Slice 22/39; 512x512; Image width 353 mm; CT image 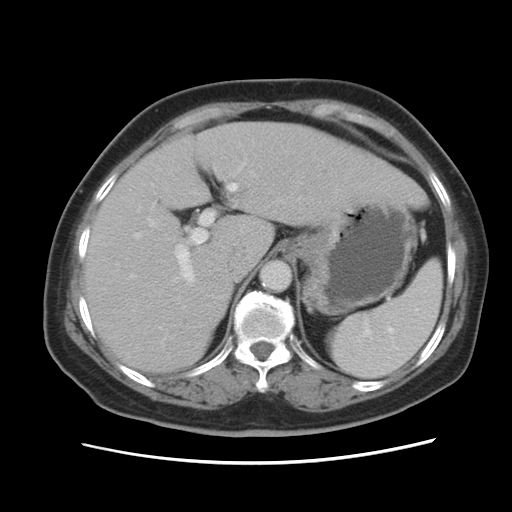
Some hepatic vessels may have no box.
Segmented structures:
* hepatic vessel: <bbox>183, 306, 184, 308</bbox>, <bbox>188, 211, 215, 244</bbox>, <bbox>131, 274, 135, 277</bbox>, <bbox>175, 244, 195, 282</bbox>, <bbox>135, 232, 142, 238</bbox>, <bbox>148, 218, 155, 226</bbox>, <bbox>173, 278, 179, 281</bbox>, <bbox>116, 262, 118, 264</bbox>, <bbox>227, 183, 237, 191</bbox>